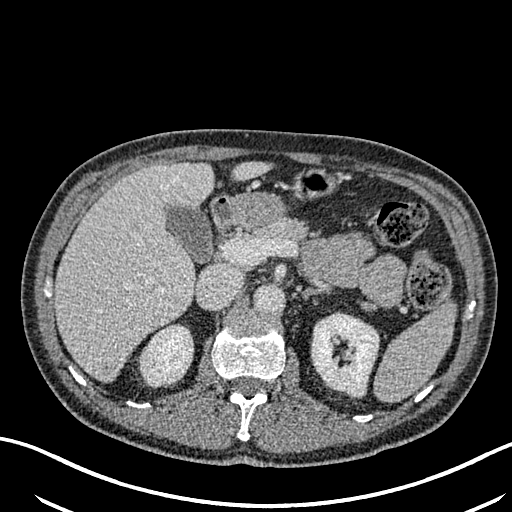

Abdomen, CT image, Image size 512x512
kidney: {"x1": 141, "y1": 326, "x2": 192, "y2": 382}, {"x1": 312, "y1": 314, "x2": 378, "y2": 392} | liver: {"x1": 55, "y1": 163, "x2": 213, "y2": 381}, {"x1": 231, "y1": 162, "x2": 267, "y2": 180} | hepatic lesion: {"x1": 102, "y1": 363, "x2": 115, "y2": 374}